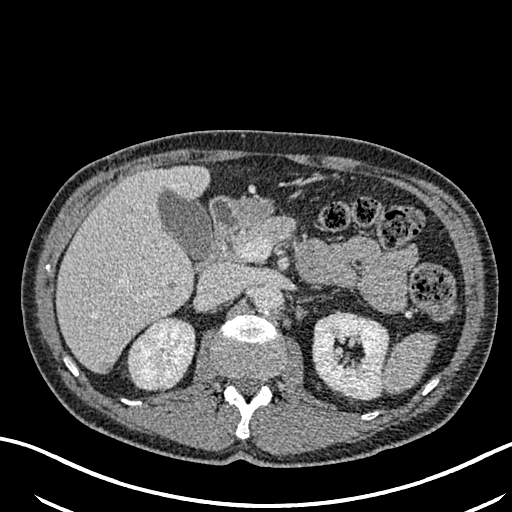

Computed tomography, 512x512

Liver at 57, 168, 208, 372.
Hepatic lesion at 100, 362, 113, 371.
Kidney at 129, 319, 194, 388; 313, 314, 387, 395.